Slice 484 of 654 | CT slice
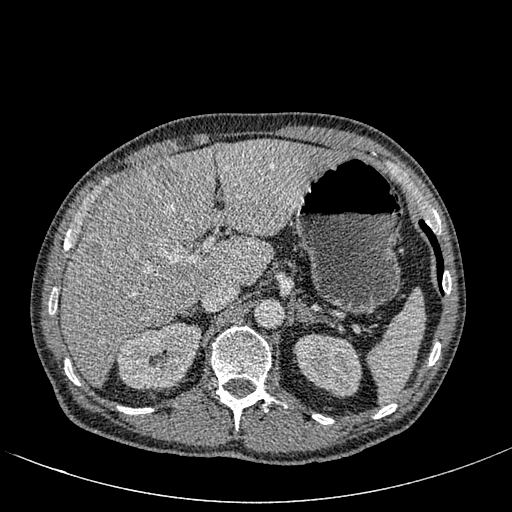 3 hepatic lesion regions appear at x1=214 y1=144 x2=224 y2=153, x1=85 y1=241 x2=101 y2=264, x1=153 y1=163 x2=173 y2=181. 2 kidney regions are bounded by x1=117 y1=323 x2=200 y2=389, x1=295 y1=334 x2=361 y2=395. The liver lies within x1=61 y1=138 x2=344 y2=386.